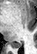

Magnetic resonance; Medial temporal lobe
The posterior hippocampus is at (left=9, top=41, right=21, bottom=47).